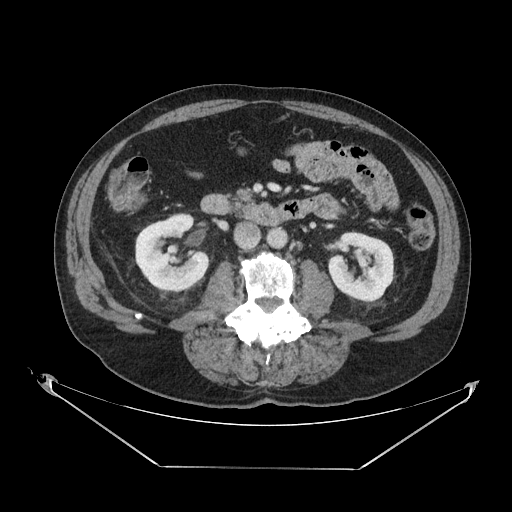 Computed tomography
<segmentation>
  <pancreas>234:189:254:204</pancreas>
</segmentation>